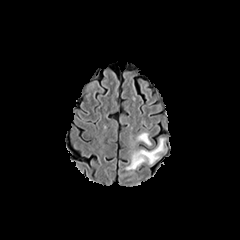
FLAIR magnetic resonance.
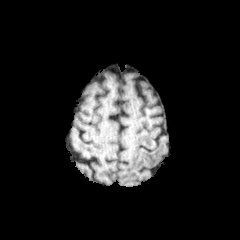
Same slice, T1-weighted MR image.
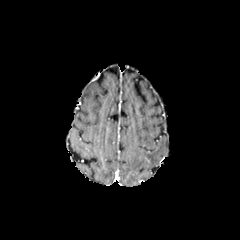
Post-contrast T1-weighted MR.
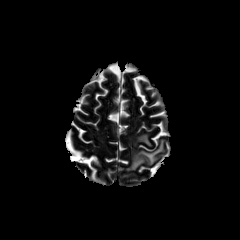
T2-weighted magnetic resonance.
2 edema regions are bounded by region(125, 138, 165, 170); region(137, 133, 151, 146).